FLAIR MRI.
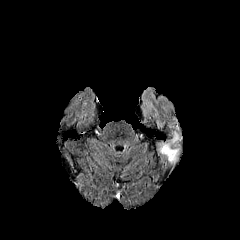
T1-weighted MR image.
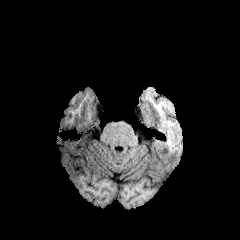
Post-contrast T1-weighted MR.
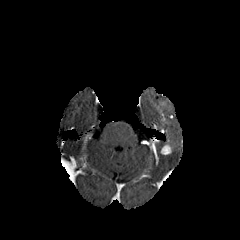
T2-weighted MRI.
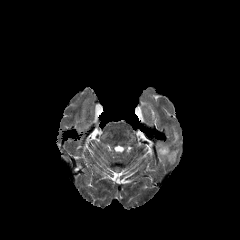
The enhancing tumor is at <bbox>160, 144, 172, 155</bbox>. The edema is located at <bbox>165, 123, 182, 165</bbox>.